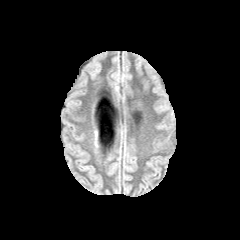
FLAIR magnetic resonance.
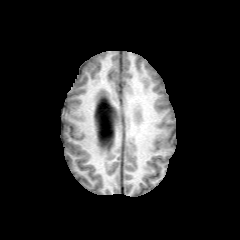
T1-weighted MRI.
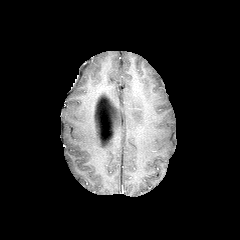
Post-contrast T1-weighted MRI.
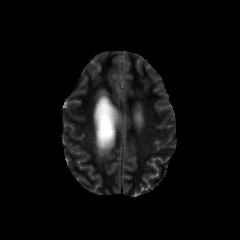
T2-weighted MR image of the same slice.
Brain
Annotated regions:
* edema: 131:91:141:97